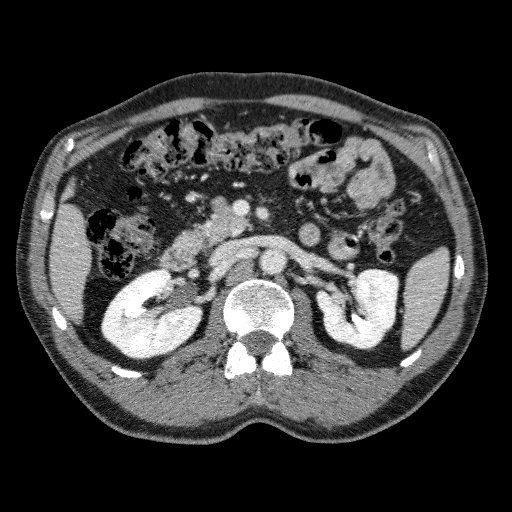
CT image
* kidney: {"x1": 102, "y1": 270, "x2": 201, "y2": 357}, {"x1": 317, "y1": 270, "x2": 397, "y2": 347}
* liver: {"x1": 50, "y1": 179, "x2": 90, "y2": 323}